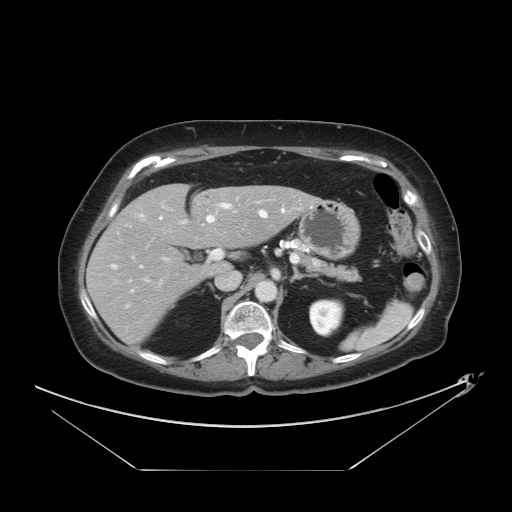 CT image
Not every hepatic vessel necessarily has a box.
13 hepatic vessel regions appear at (left=145, top=279, right=147, bottom=281), (left=164, top=258, right=167, bottom=259), (left=209, top=248, right=223, bottom=260), (left=281, top=209, right=284, bottom=212), (left=160, top=217, right=161, bottom=218), (left=140, top=215, right=143, bottom=216), (left=111, top=265, right=116, bottom=267), (left=258, top=210, right=266, bottom=217), (left=130, top=290, right=132, bottom=292), (left=126, top=305, right=128, bottom=306), (left=220, top=203, right=230, bottom=208), (left=207, top=215, right=214, bottom=222), (left=140, top=266, right=142, bottom=267).